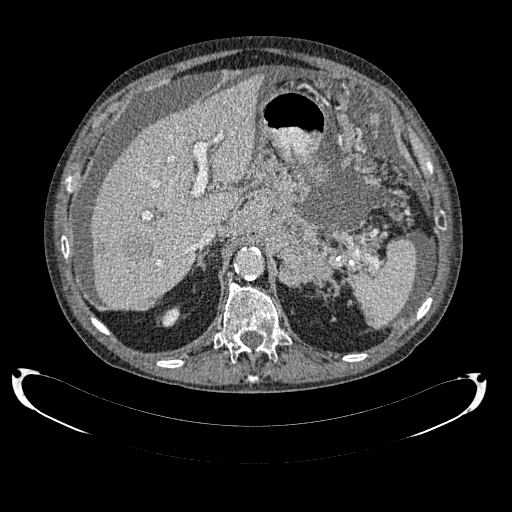 Computed tomography, Abdomen
Focal liver lesion at (125,235,152,259), (96,243,105,251).
Kidney at (162,308,178,326).
Liver at (90,74,263,310).